Slice 111 of 260; Abdomen; Computed tomography
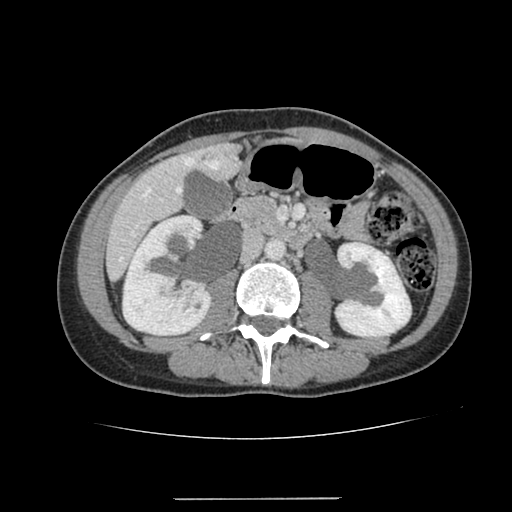
The liver is at 105,142,240,281. 2 kidney regions are bounded by 123,216,209,334; 336,242,410,336.